Head. 240x240.
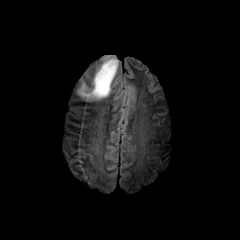
FLAIR MR.
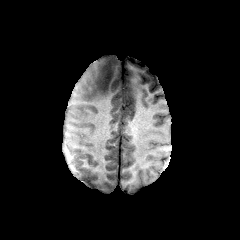
T1-weighted MR image.
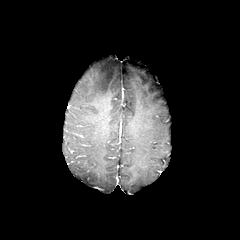
Same slice, post-contrast T1-weighted MR.
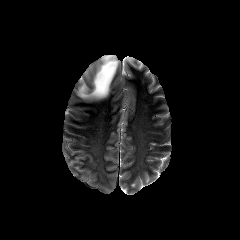
T2-weighted MR image.
Segmented structures:
* edema: x1=79 y1=55 x2=118 y2=98